FLAIR MR image.
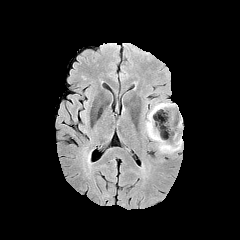
T1-weighted MR.
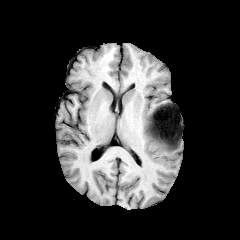
Post-contrast T1-weighted magnetic resonance.
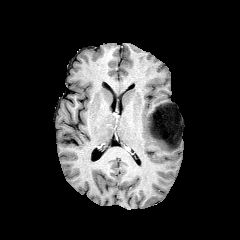
T2-weighted MR image.
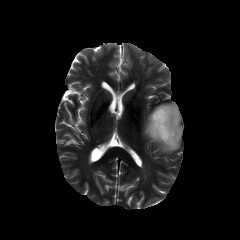
Head
The edema is bounded by <box>144,102,182,153</box>. The non-enhancing tumor core is located at <box>162,110,177,149</box>.